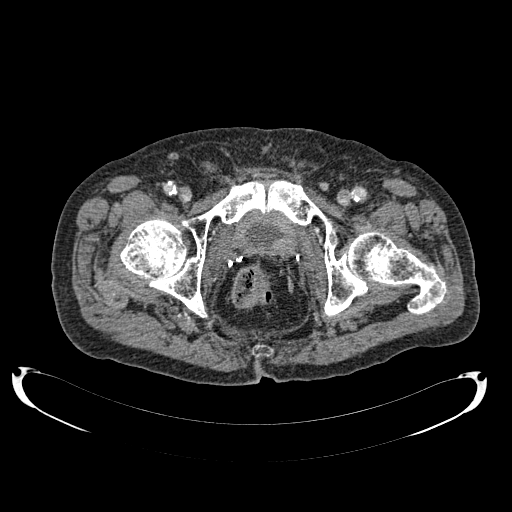
CT scan slice
• urinary bladder: (x1=248, y1=224, x2=280, y2=245)